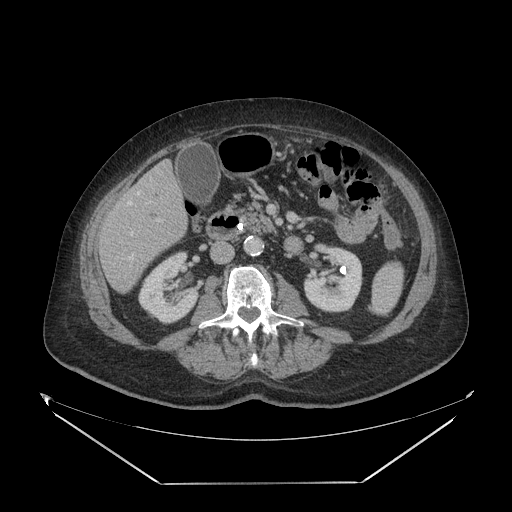 Image size 512x512. CT image. The pancreas is at (238, 201, 275, 235).